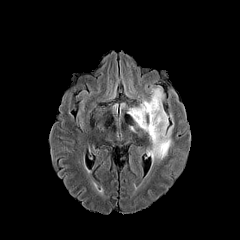
FLAIR MR.
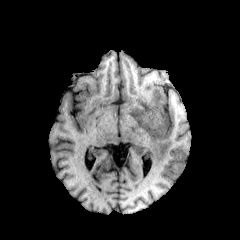
T1-weighted magnetic resonance.
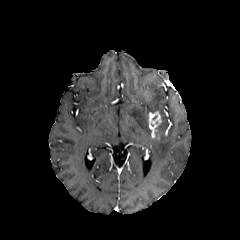
Post-contrast T1-weighted MR of the same slice.
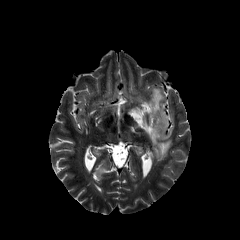
T2-weighted MRI.
Head
The enhancing tumor is located at (148,111,161,137). The edema is bounded by (128,86,173,166). The non-enhancing tumor core is located at (155,123,167,136).